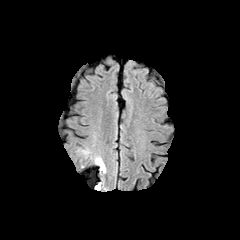
FLAIR MR.
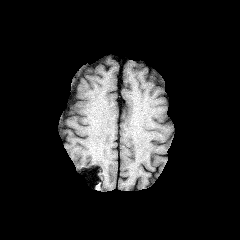
T1-weighted magnetic resonance.
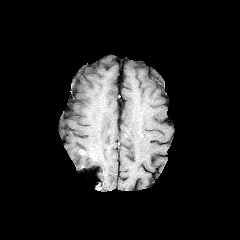
Post-contrast T1-weighted MRI.
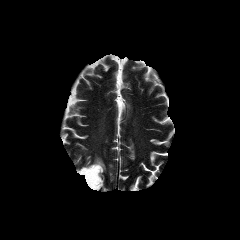
T2-weighted MR image of the same slice.
240x240 px; Brain
{"edema": ["bbox(77, 146, 106, 186)"]}